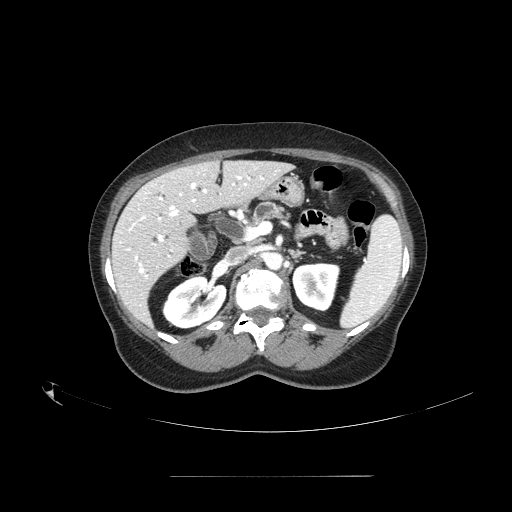

Abdomen, CT
{"pancreas": ["[253,202,291,223]"]}